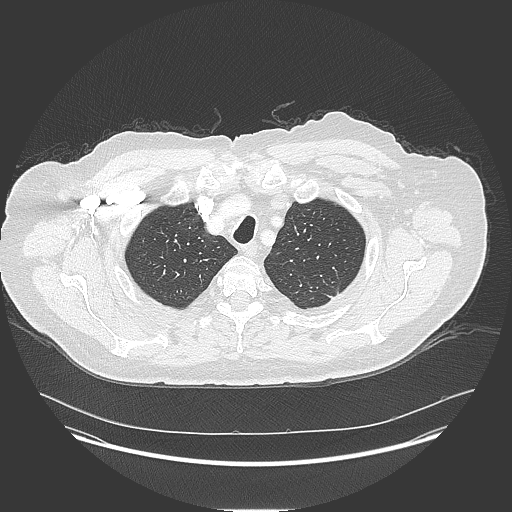 CT scan slice. Lung.

<segmentation>
  <lung_tumor>[x1=320, y1=292, x2=333, y2=298]</lung_tumor>
</segmentation>